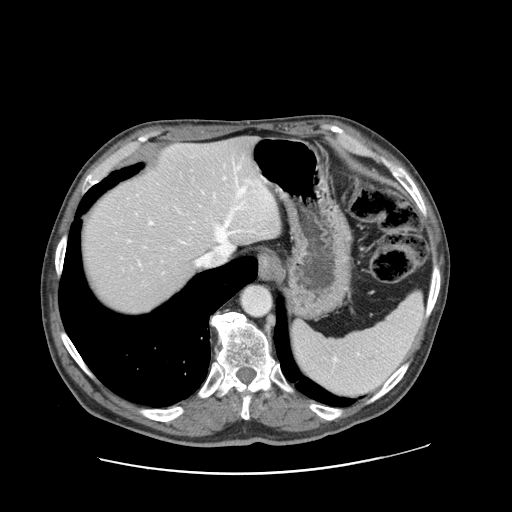

Liver. CT scan slice. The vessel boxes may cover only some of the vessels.
9 hepatic vessel regions appear at rect(235, 206, 240, 208); rect(235, 231, 238, 231); rect(196, 259, 199, 264); rect(238, 186, 245, 195); rect(245, 179, 249, 183); rect(234, 166, 239, 172); rect(216, 219, 234, 243); rect(223, 177, 225, 179); rect(149, 221, 152, 224).